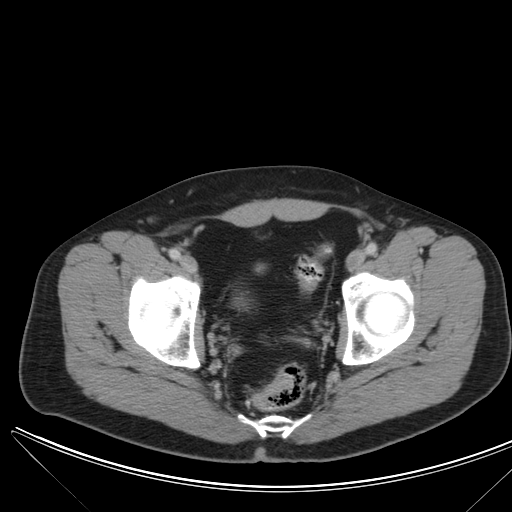 512x512 | CT scan slice
Colon tumor: x1=253 y1=375 x2=292 y2=408.